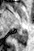 Medial temporal lobe | 34x51 px | MR
The posterior hippocampus appears at (12,32,27,44).